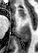

MR
- anterior hippocampus: bbox(18, 9, 26, 21)